512x512 px, Abdomen, Slice 36/113, CT slice

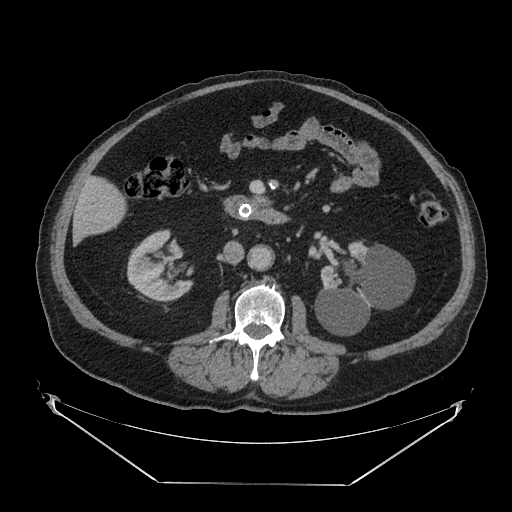 The pancreas is located at box(255, 196, 268, 204).